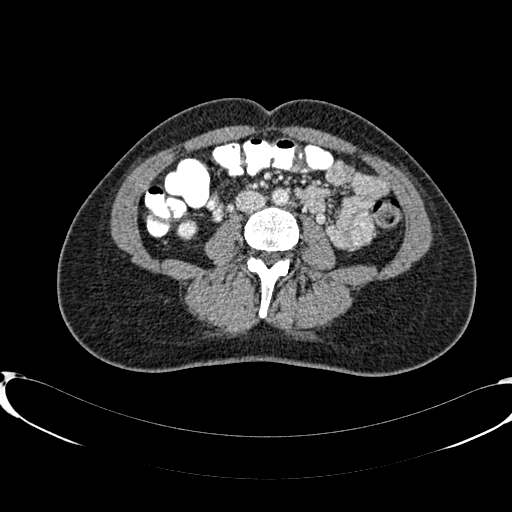
512x512; Computed tomography

kidney: (179,224,191,235)